Image width 240 mm | Slice 111 of 155 | Head
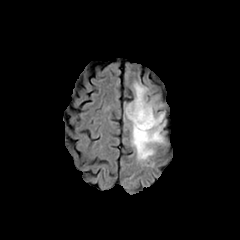
FLAIR MR image.
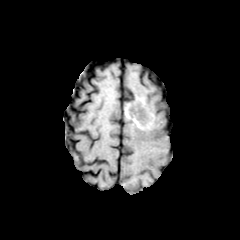
T1-weighted MRI.
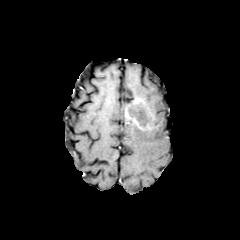
Post-contrast T1-weighted MR.
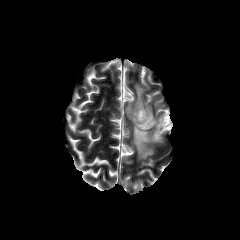
T2-weighted MR image.
2 edema regions are located at rect(135, 110, 151, 128); rect(124, 83, 165, 162). The enhancing tumor is at rect(134, 98, 144, 104). The non-enhancing tumor core is bounded by rect(126, 101, 163, 132).